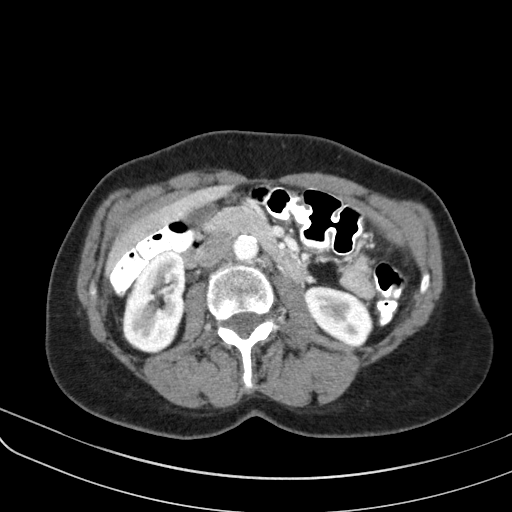 CT slice, 512x512 px
Annotated regions:
- pancreas: (196,206,276,268)